CT slice; Slice index 113 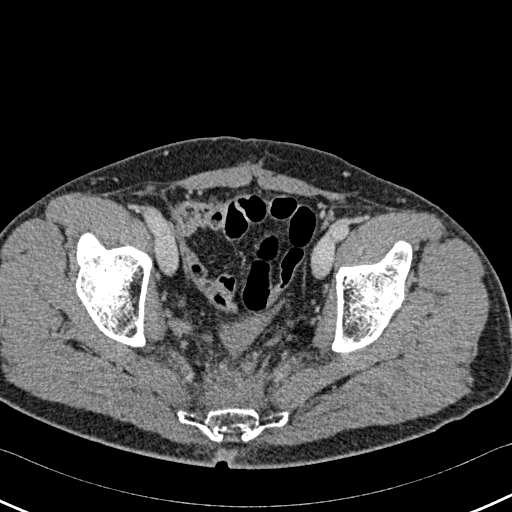
bone:
  - x1=76, y1=233, x2=151, y2=346
  - x1=332, y1=241, x2=411, y2=352
  - x1=178, y1=408, x2=288, y2=442